Head
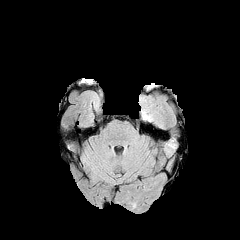
FLAIR magnetic resonance.
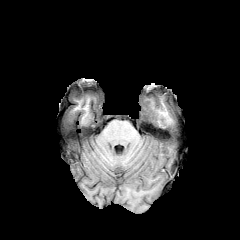
T1-weighted MR image of the same slice.
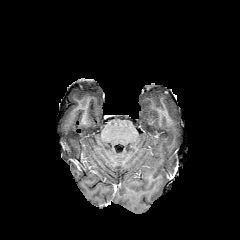
Post-contrast T1-weighted MR image of the same slice.
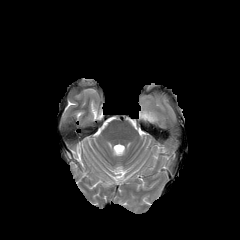
T2-weighted MRI.
Edema: <box>141,109,153,121</box>.